CT scan slice. Image size 512x512. Liver. 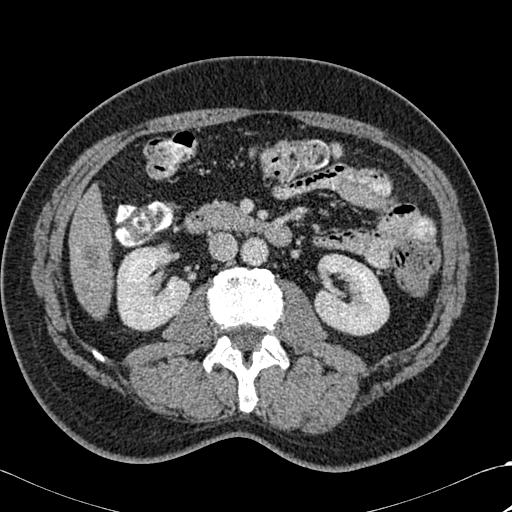 2 kidney regions are located at <bbox>315, 254, 388, 334</bbox>, <bbox>117, 247, 189, 329</bbox>. The liver is at <bbox>70, 191, 112, 316</bbox>. The bone is located at <bbox>204, 268, 288, 411</bbox>. The hepatic lesion is at <bbox>80, 245, 100, 269</bbox>.